Image size 512x512, Slice 100/547, CT scan slice, Image width 385 mm
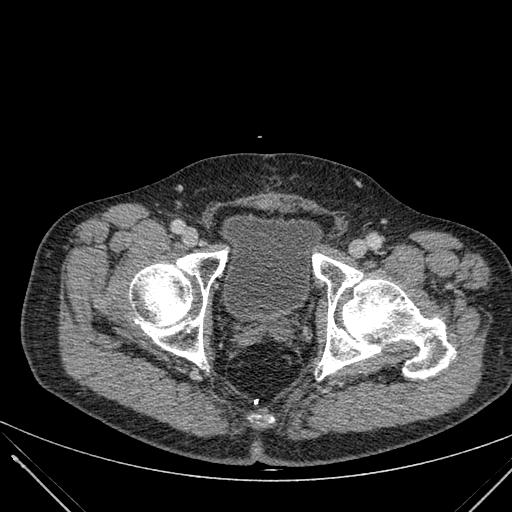 The urinary bladder is bounded by (222,215,323,314).